Field of view 344 mm wide, 1.00 mm slice spacing; CT scan slice
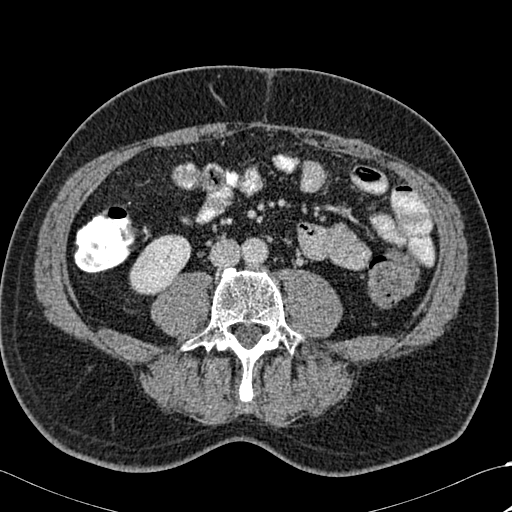 The bone is bounded by (x1=183, y1=267, x2=303, y2=401). The kidney is bounded by (x1=131, y1=236, x2=189, y2=293).